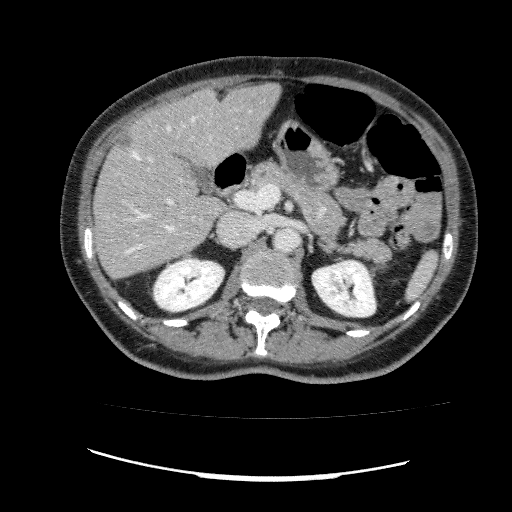
CT image. 512x512. Kidney — (left=312, top=261, right=375, bottom=316), (left=154, top=259, right=222, bottom=311).
Hepatic lesion — (left=117, top=135, right=132, bottom=150).
Liver — (left=93, top=83, right=281, bottom=278).